FLAIR magnetic resonance.
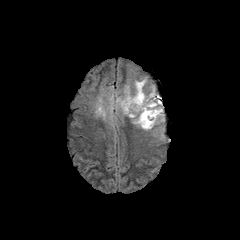
T1-weighted MR.
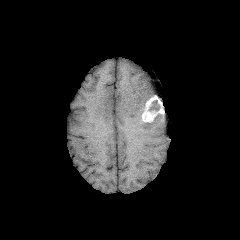
Post-contrast T1-weighted MR.
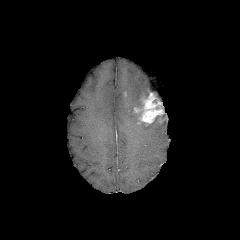
T2-weighted MRI.
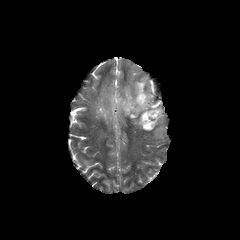
Brain
The enhancing tumor is at rect(134, 92, 162, 125). The edema is located at rect(92, 76, 164, 139).